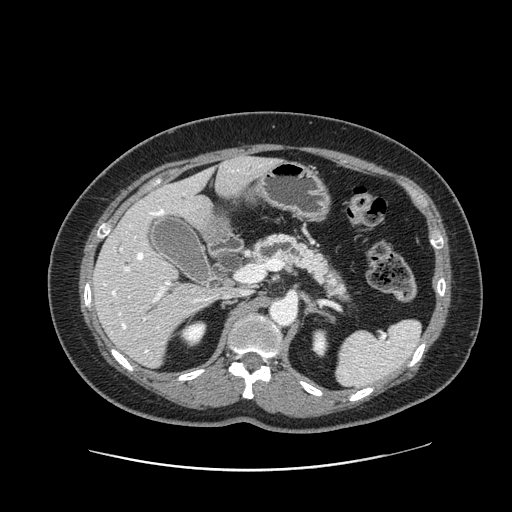 CT scan slice
Pancreas at region(255, 234, 344, 296).